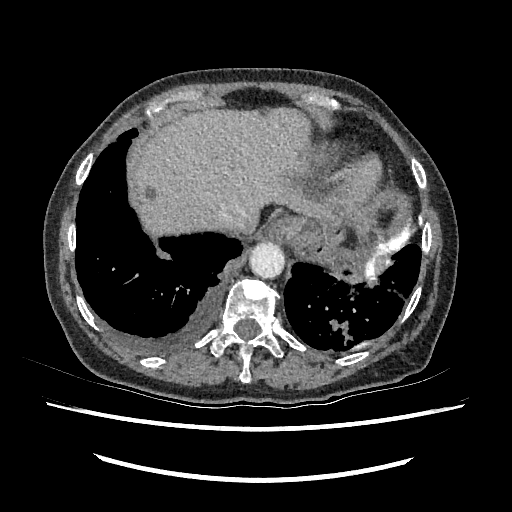
CT scan slice. Liver.

<segmentation>
  <liver_lesion>290,172,321,200; 146,187,156,199</liver_lesion>
  <liver>135,108,321,234</liver>
</segmentation>